Slice index 78, 240x240 px
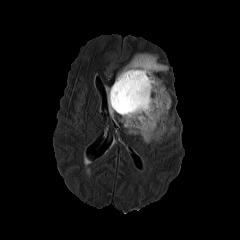
FLAIR MRI.
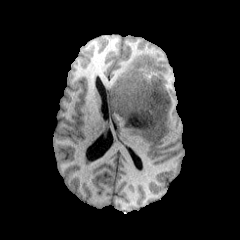
T1-weighted MRI of the same slice.
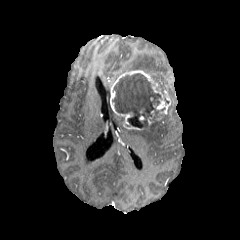
Same slice, post-contrast T1-weighted MR image.
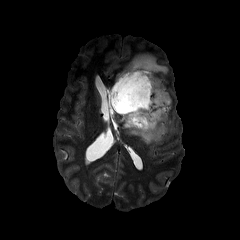
T2-weighted magnetic resonance.
3 edema regions are located at 105:86:113:119, 115:53:168:80, 127:110:172:144. The enhancing tumor is located at 110:70:171:129. The non-enhancing tumor core is at 112:72:165:129.